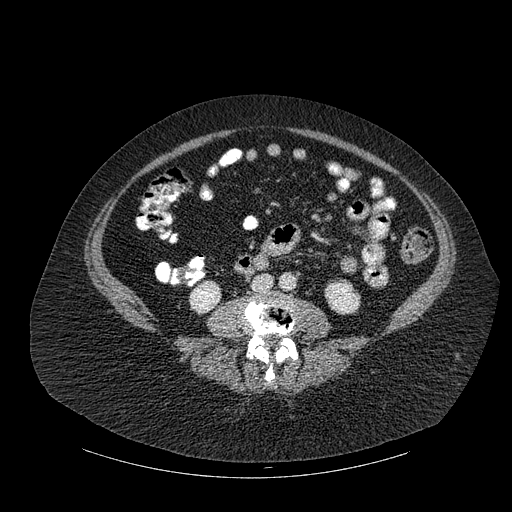

Abdomen; CT image
Bone = box=[244, 297, 297, 382].
Kidney = box=[189, 281, 220, 313]; box=[325, 282, 359, 313].